512x512. CT image.
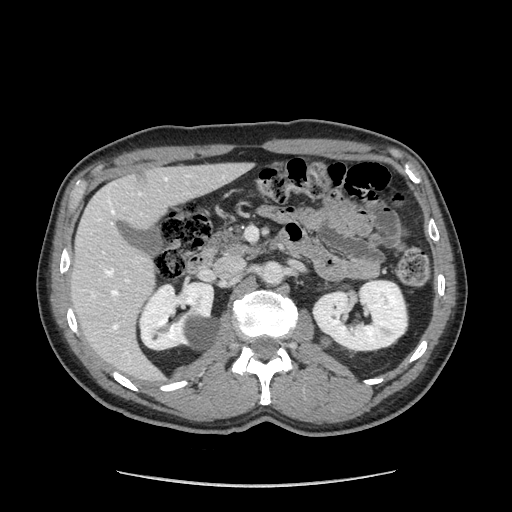 pancreas:
  - box(220, 225, 257, 256)